Computed tomography, Liver 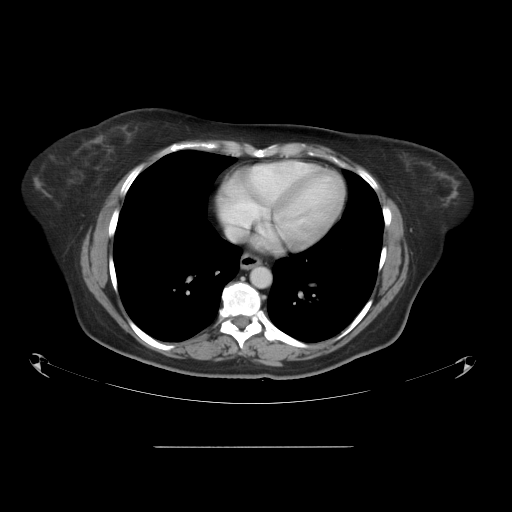 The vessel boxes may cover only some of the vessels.
hepatic_vessel:
  - [229,223,252,239]